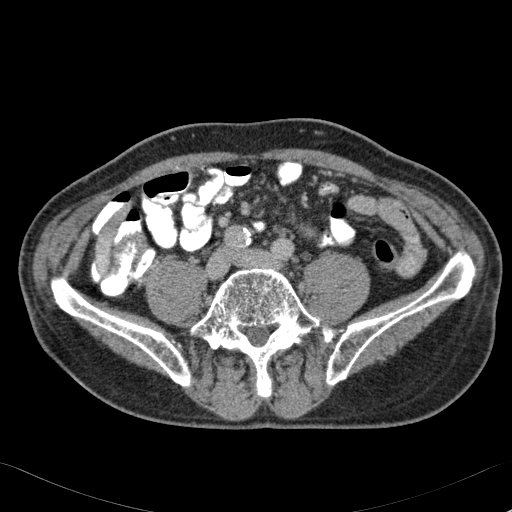

Abdomen. CT image. The liver lies within 95:244:108:270.